CT | 512x512 px 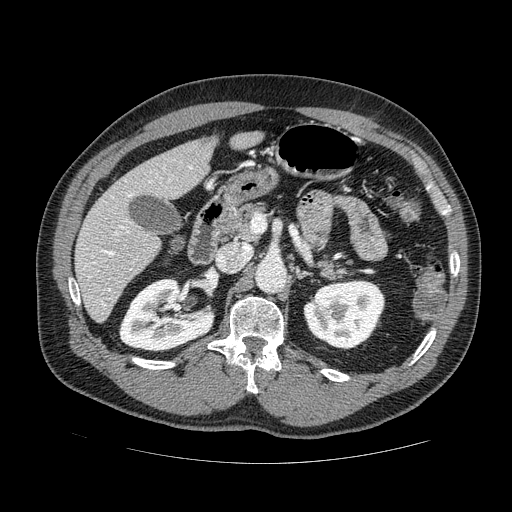 pancreas:
  - 219,202,269,242